Field of view 360x360 mm, CT image
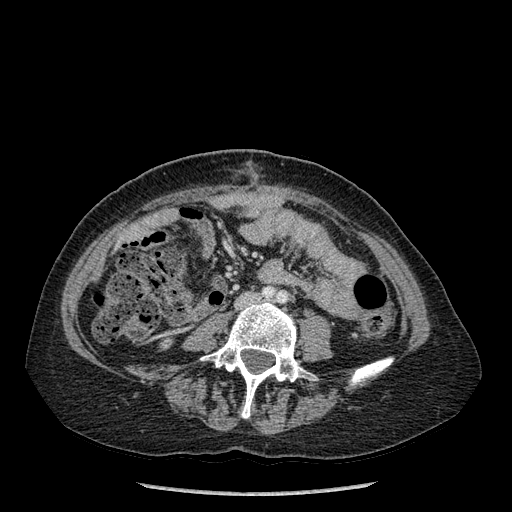 Annotated regions:
- bone: (left=350, top=357, right=393, bottom=385), (left=202, top=302, right=305, bottom=418)